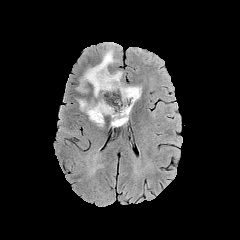
FLAIR MR image.
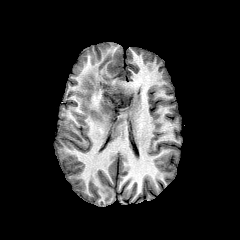
T1-weighted MR.
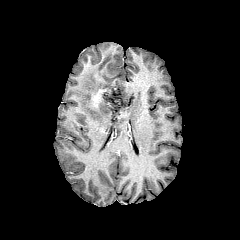
Post-contrast T1-weighted MR.
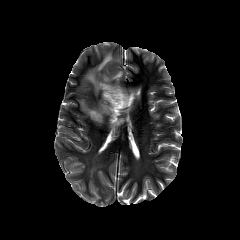
Same slice, T2-weighted MR.
Head
• non-enhancing tumor core: box(102, 84, 131, 111)
• edema: box(78, 49, 141, 129)